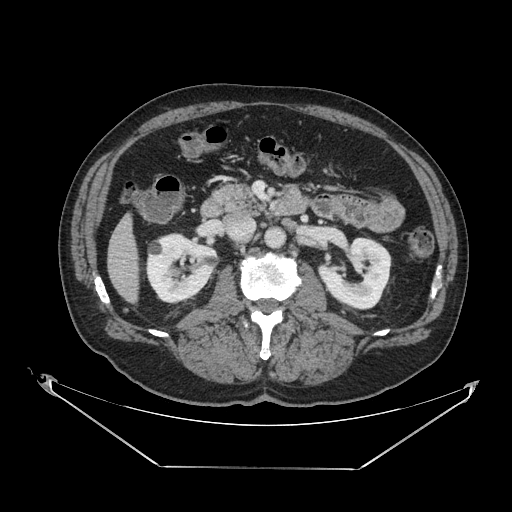 Computed tomography; 512x512 px
pancreas: <box>212,183,265,217</box>